Slice 84 of 195; CT
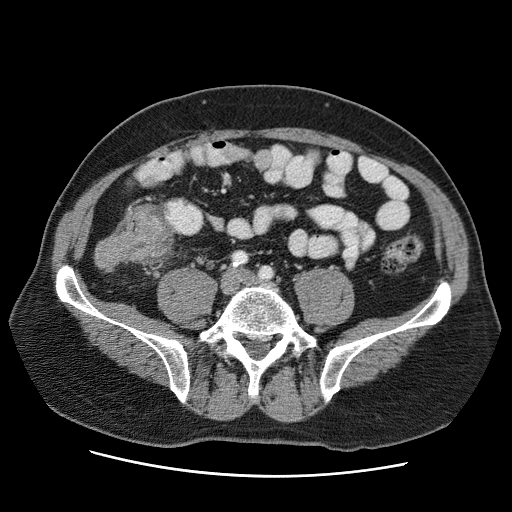
colon_tumor:
  - [x1=96, y1=204, x2=171, y2=272]